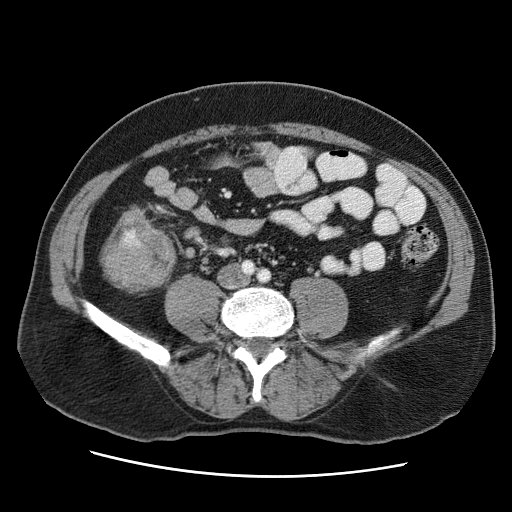 Computed tomography
Colon tumor: region(100, 208, 176, 290).